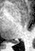 MRI slice; Image size 35x51
Annotated regions:
* posterior hippocampus: (14,41,18,43)